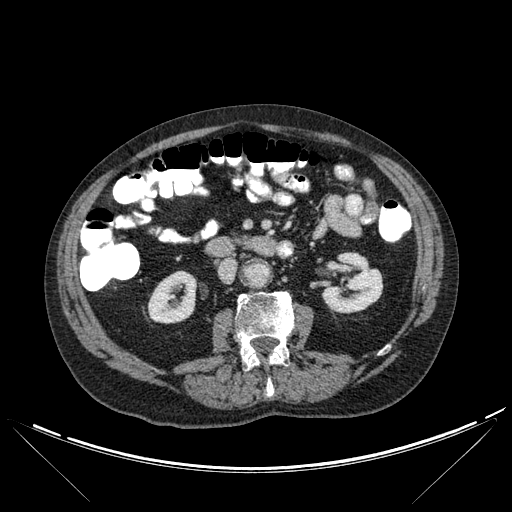 Abdomen, CT image
2 bone regions are located at (236, 291, 293, 368), (266, 379, 273, 396). 2 kidney regions are located at (148, 271, 196, 322), (322, 253, 382, 312).